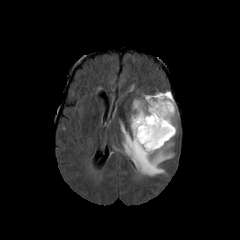
FLAIR MR.
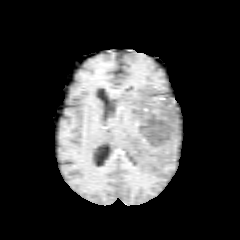
Same slice, T1-weighted MR image.
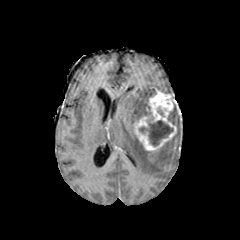
Post-contrast T1-weighted magnetic resonance of the same slice.
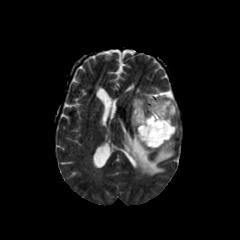
T2-weighted MRI.
{
  "non-enhancing_tumor_core": [
    "box(148, 116, 173, 145)"
  ],
  "edema": [
    "box(121, 94, 173, 175)"
  ],
  "enhancing_tumor": [
    "box(133, 92, 177, 151)"
  ]
}